MR | Field of view 37x45 mm | Hippocampus

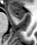

{"anterior_hippocampus": [{"x1": 8, "y1": 5, "x2": 24, "y2": 19}]}